CT scan slice | Abdomen
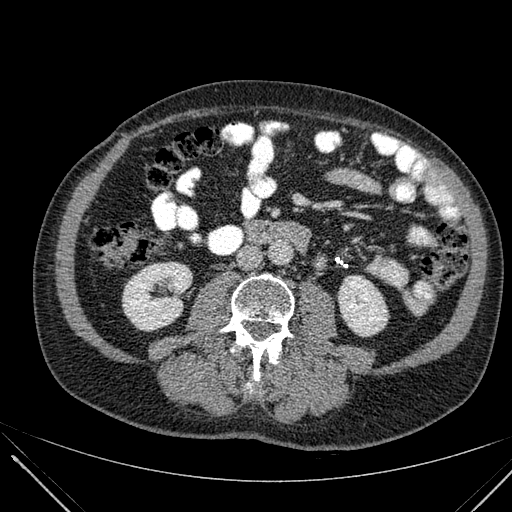 kidney:
  - {"x1": 123, "y1": 262, "x2": 191, "y2": 330}
  - {"x1": 338, "y1": 276, "x2": 387, "y2": 335}